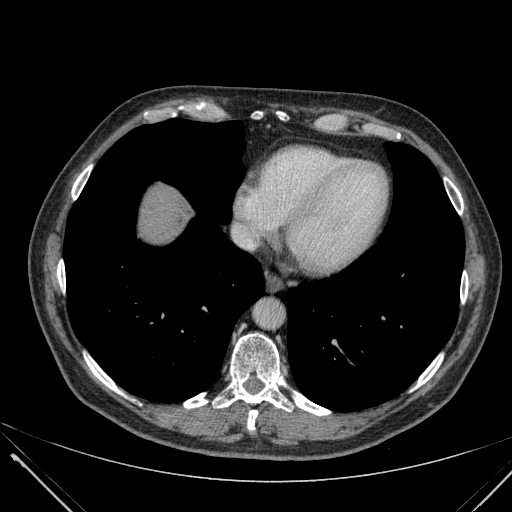 Computed tomography
<segmentation>
  <liver>left=142, top=187, right=193, bottom=240</liver>
</segmentation>